FLAIR MR.
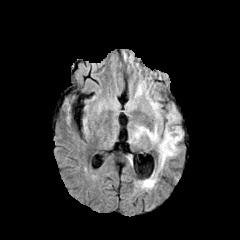
T1-weighted MR image.
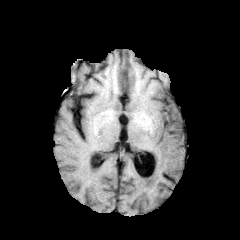
Post-contrast T1-weighted MRI.
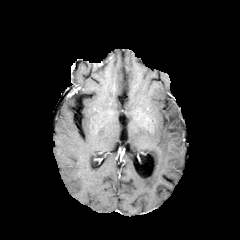
T2-weighted MRI.
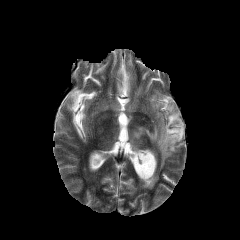
Image size 240x240.
2 edema regions are located at x1=129, y1=96, x2=183, y2=190; x1=134, y1=84, x2=148, y2=98.